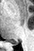

MRI slice. Posterior hippocampus — (left=10, top=41, right=17, bottom=44).